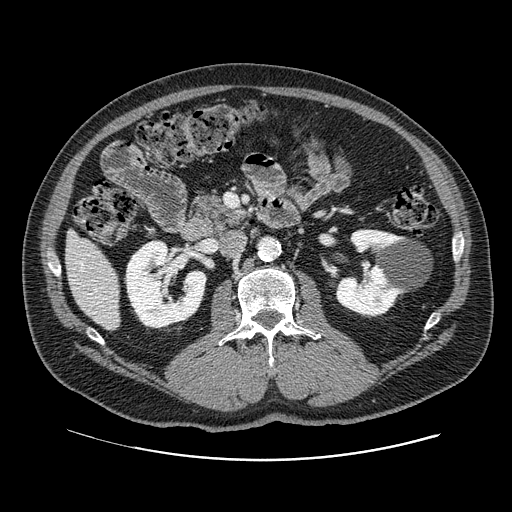 Computed tomography

Pancreas = (191,193,241,231).